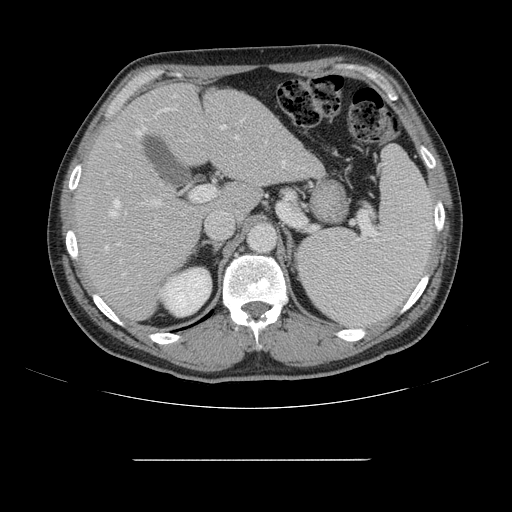 CT image; Abdomen

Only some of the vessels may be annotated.
hepatic_vessel:
  - (x1=148, y1=201, x2=158, y2=204)
  - (x1=117, y1=243, x2=120, y2=245)
  - (x1=122, y1=274, x2=124, y2=276)
  - (x1=191, y1=185, x2=215, y2=201)
  - (x1=242, y1=118, x2=244, y2=120)
  - (x1=283, y1=160, x2=284, y2=167)
  - (x1=157, y1=109, x2=170, y2=113)
  - (x1=235, y1=135, x2=238, y2=138)
  - (x1=114, y1=199, x2=120, y2=207)
  - (x1=222, y1=126, x2=226, y2=128)
  - (x1=109, y1=211, x2=116, y2=216)
  - (x1=105, y1=246, x2=107, y2=250)
  - (x1=116, y1=144, x2=119, y2=147)